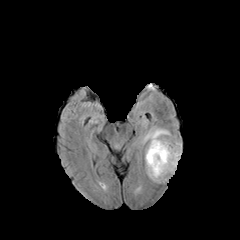
FLAIR MR image.
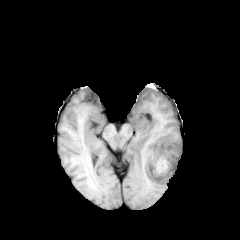
T1-weighted MR of the same slice.
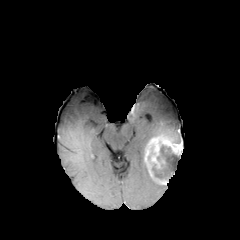
Post-contrast T1-weighted MRI of the same slice.
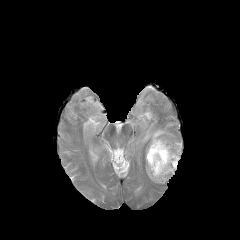
Same slice, T2-weighted MR image.
The edema appears at box(133, 118, 181, 148). The enhancing tumor lies within box(145, 137, 182, 161). The non-enhancing tumor core is bounded by box(144, 141, 179, 184).